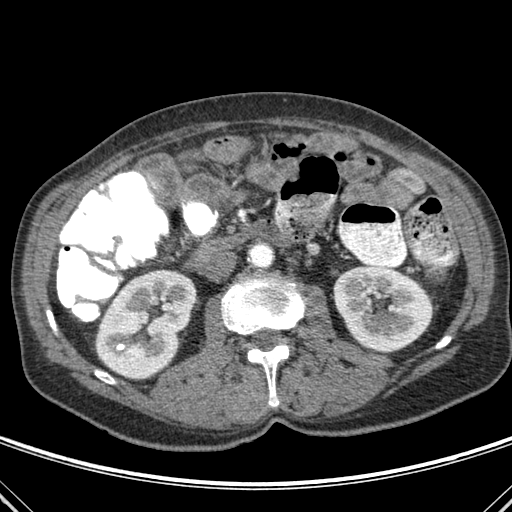 Abdomen; Image size 512x512; Computed tomography

Annotated regions:
- kidney: rect(96, 274, 195, 377); rect(334, 265, 431, 350)
- bone: rect(435, 336, 450, 348); rect(94, 370, 115, 384); rect(46, 310, 57, 334); rect(222, 271, 304, 334); rect(247, 343, 289, 406)